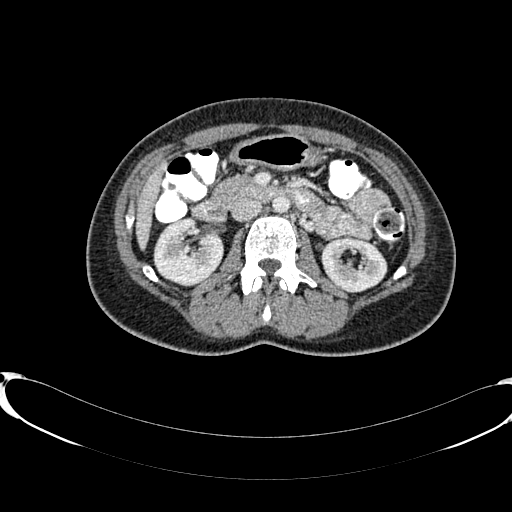
Computed tomography, Image size 512x512, Liver

2 kidney regions appear at <bbox>155, 220, 222, 283</bbox>, <bbox>323, 239, 385, 290</bbox>. The liver is bounded by <bbox>135, 163, 165, 249</bbox>.